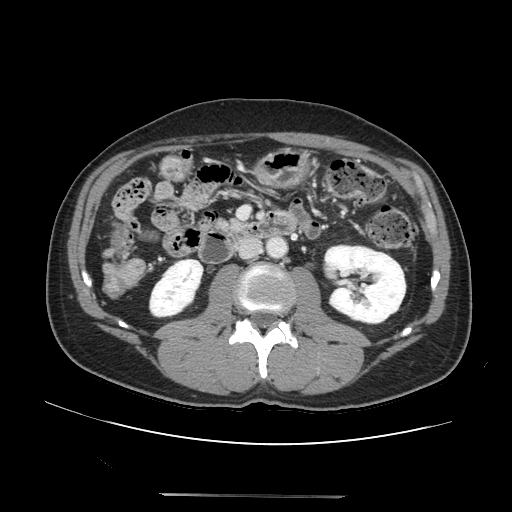 CT scan slice.

Segmented structures:
- pancreas: bbox(215, 218, 248, 233)